CT scan slice
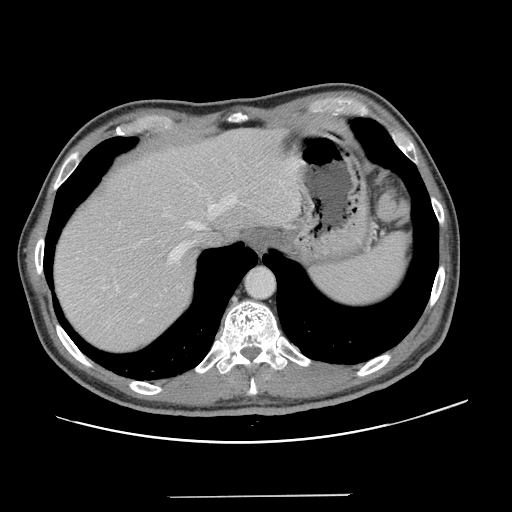
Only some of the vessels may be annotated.
Hepatic vessel — <box>140,319,142,321</box>, <box>103,287,106,288</box>, <box>169,243,188,261</box>, <box>188,221,204,229</box>, <box>115,280,117,289</box>.